240x240 px
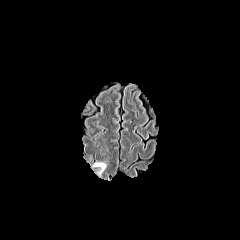
FLAIR MR image.
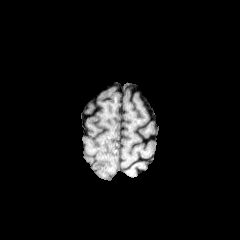
T1-weighted magnetic resonance of the same slice.
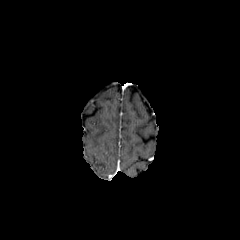
Post-contrast T1-weighted MRI.
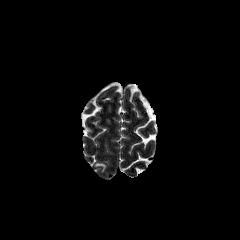
Same slice, T2-weighted MR image.
The edema is at bbox(93, 162, 106, 169).